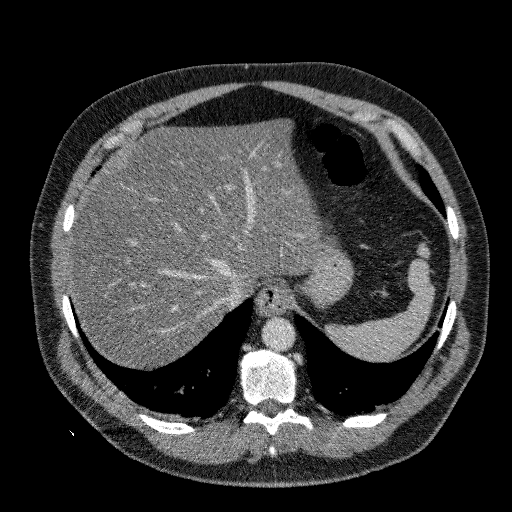
512x512; Computed tomography; Liver
The liver is bounded by region(70, 119, 322, 366).